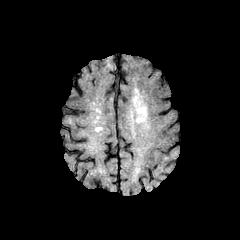
FLAIR MRI.
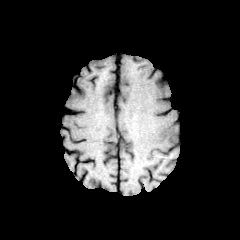
T1-weighted MR image.
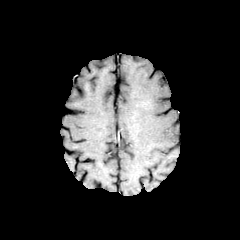
Post-contrast T1-weighted magnetic resonance.
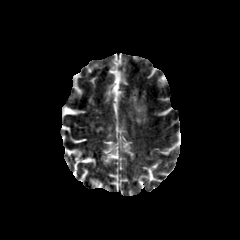
T2-weighted MR.
Image size 240x240
<segmentation>
  <edema>(x1=136, y1=107, x2=146, y2=122)</edema>
</segmentation>